Abdomen | 512x512 px | Computed tomography

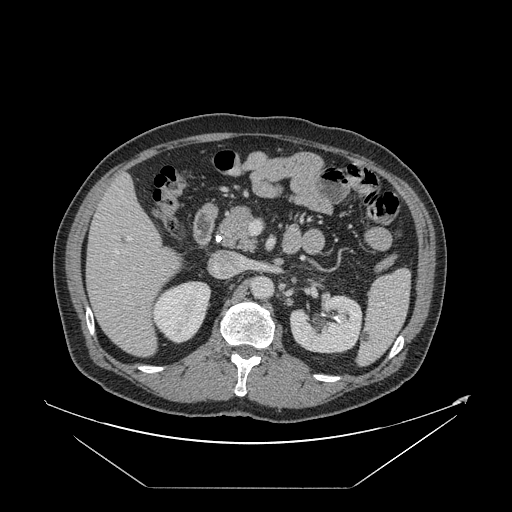
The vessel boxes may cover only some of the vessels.
Findings:
* hepatic vessel: [x1=127, y1=237, x2=130, y2=240], [x1=115, y1=251, x2=117, y2=253], [x1=111, y1=262, x2=113, y2=264]